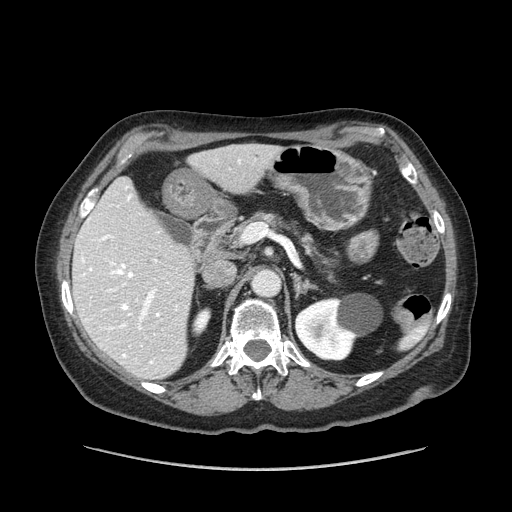
CT slice; 512x512 px
Pancreas — left=224, top=212, right=290, bottom=249; left=298, top=232, right=331, bottom=275.
Pancreatic tumor — left=264, top=213, right=275, bottom=222.